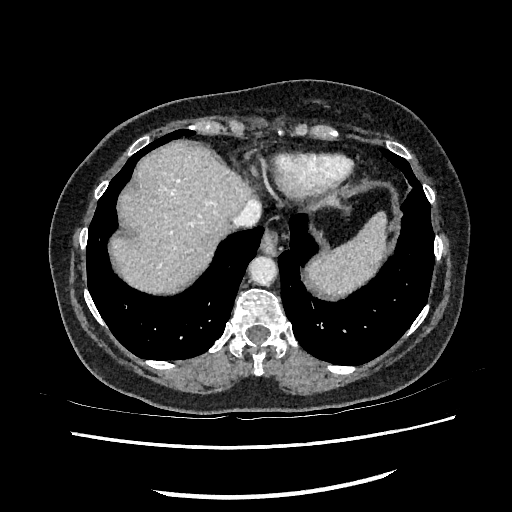
Computed tomography.
Liver — box=[111, 143, 249, 291].